Abdomen | Slice 356 of 733 | CT 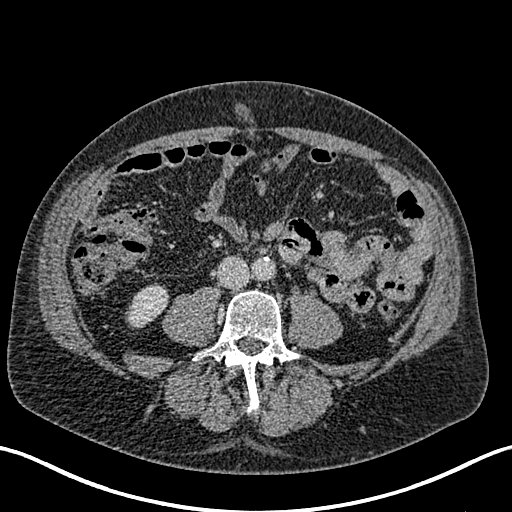 Annotated regions:
- kidney: box=[125, 284, 167, 326]